Hippocampus. Magnetic resonance. 33x50 px. Slice 6 of 29. 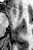
<segmentation>
  <anterior_hippocampus>rect(13, 7, 15, 13)</anterior_hippocampus>
</segmentation>